Liver | Image size 512x512 | Field of view 431 mm wide, 5.00 mm slice spacing | Slice index 16 | Computed tomography

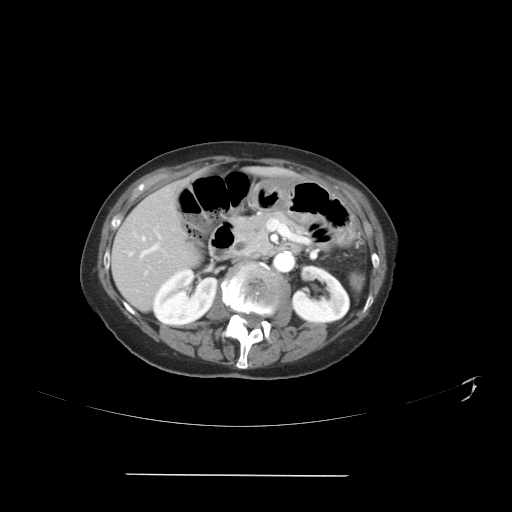 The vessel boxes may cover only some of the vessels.
Annotated regions:
• hepatic vessel: {"x1": 142, "y1": 237, "x2": 144, "y2": 240}, {"x1": 156, "y1": 232, "x2": 160, "y2": 237}, {"x1": 145, "y1": 272, "x2": 146, "y2": 274}, {"x1": 129, "y1": 252, "x2": 132, "y2": 255}, {"x1": 140, "y1": 244, "x2": 158, "y2": 257}